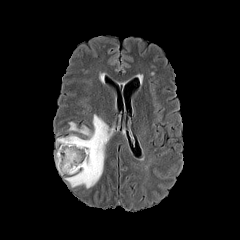
FLAIR MRI.
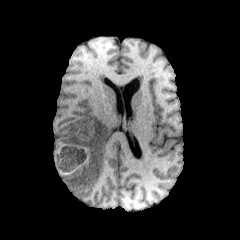
Same slice, T1-weighted magnetic resonance.
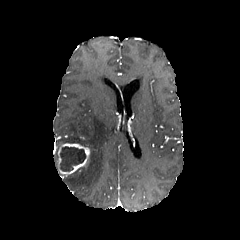
Same slice, post-contrast T1-weighted MRI.
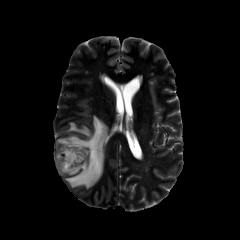
Same slice, T2-weighted magnetic resonance.
240x240 px.
Edema — <bbox>55, 115, 111, 188</bbox>.
Enhancing tumor — <bbox>57, 143, 89, 174</bbox>.
Non-enhancing tumor core — <bbox>59, 146, 85, 172</bbox>, <bbox>54, 148, 58, 169</bbox>.